Thorax | CT image | Slice index 562
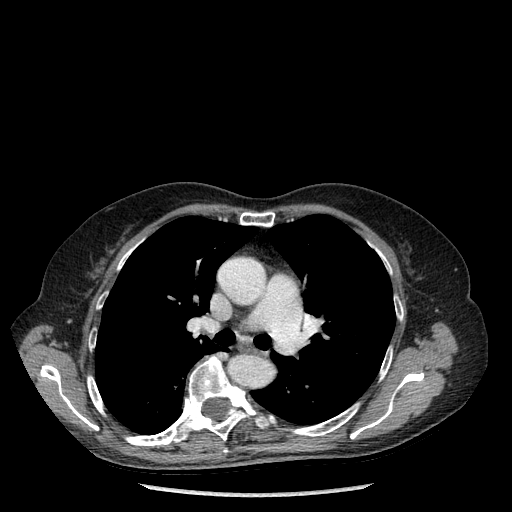

3 lung regions appear at {"x1": 95, "y1": 216, "x2": 257, "y2": 434}, {"x1": 251, "y1": 214, "x2": 395, "y2": 424}, {"x1": 254, "y1": 334, "x2": 270, "y2": 349}. 12 bone regions appear at {"x1": 376, "y1": 248, "x2": 392, "y2": 274}, {"x1": 380, "y1": 347, "x2": 392, "y2": 380}, {"x1": 394, "y1": 297, "x2": 403, "y2": 320}, {"x1": 87, "y1": 376, "x2": 104, "y2": 414}, {"x1": 350, "y1": 371, "x2": 424, "y2": 439}, {"x1": 39, "y1": 364, "x2": 98, "y2": 430}, {"x1": 290, "y1": 403, "x2": 359, "y2": 436}, {"x1": 89, "y1": 330, "x2": 96, "y2": 349}, {"x1": 125, "y1": 356, "x2": 275, "y2": 446}, {"x1": 117, "y1": 247, "x2": 134, "y2": 270}, {"x1": 240, "y1": 211, "x2": 274, "y2": 226}, {"x1": 96, "y1": 292, "x2": 106, "y2": 308}.